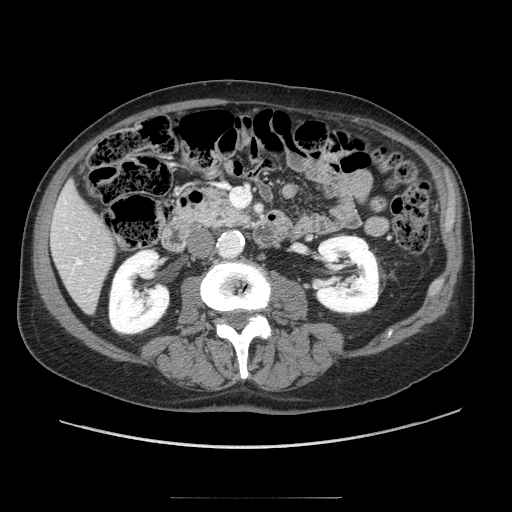 CT slice | Abdomen
pancreas: box(199, 191, 248, 226)